240x240
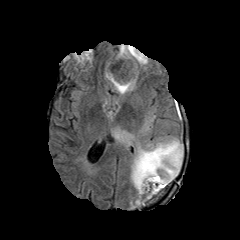
FLAIR MR.
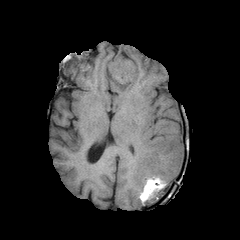
T1-weighted MR.
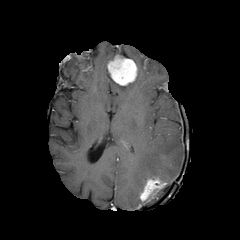
Same slice, post-contrast T1-weighted magnetic resonance.
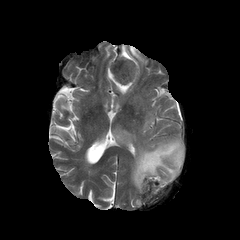
T2-weighted magnetic resonance.
Findings:
* non-enhancing tumor core: rect(110, 58, 133, 80); rect(120, 52, 138, 67)
* edema: rect(117, 45, 147, 70); rect(107, 73, 139, 94); rect(131, 137, 183, 194)
* enhancing tumor: rect(110, 55, 137, 85); rect(140, 178, 166, 199)